Slice index 486, Field of view 382x382 mm, CT

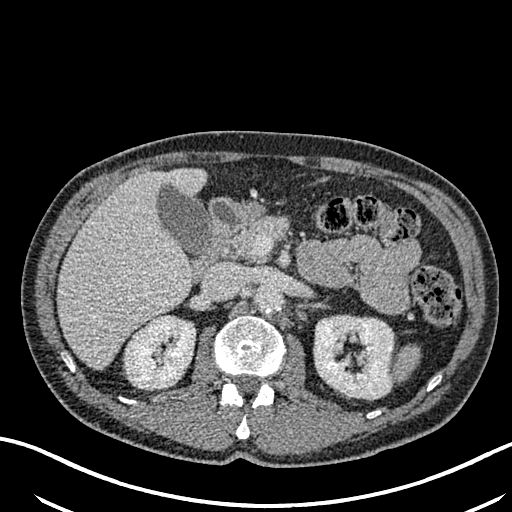
Liver = [57,170,205,369].
Kidney = [314,316,392,396], [125,316,195,388].